240x240; Field of view 240 mm wide, 1.00 mm slice spacing; Slice index 85
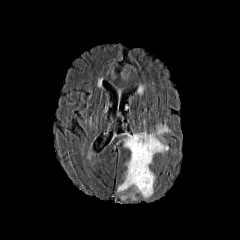
FLAIR magnetic resonance.
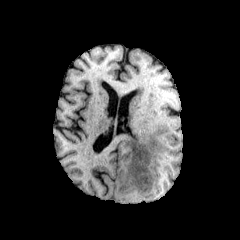
T1-weighted MRI.
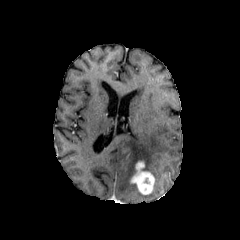
Same slice, post-contrast T1-weighted MRI.
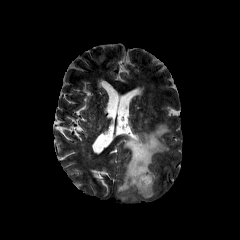
T2-weighted magnetic resonance.
{"edema": ["bbox(117, 120, 172, 200)"], "enhancing_tumor": ["bbox(130, 162, 154, 194)"]}